Slice index 354; CT
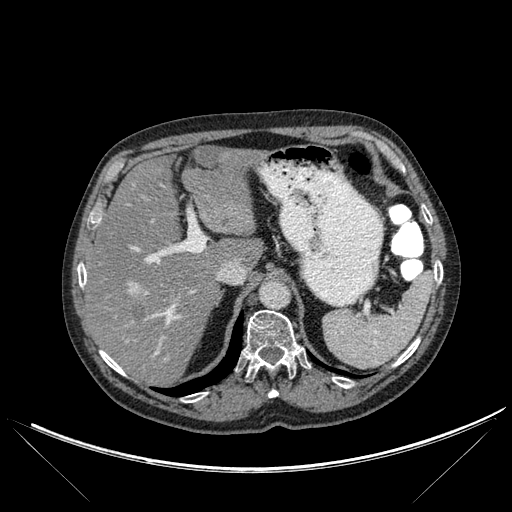

Liver — l=182, t=148, r=263, b=234; l=85, t=157, r=263, b=387.
Bone — l=332, t=377, r=353, b=388; l=241, t=310, r=303, b=374; l=434, t=261, r=442, b=282; l=181, t=392, r=206, b=402; l=77, t=263, r=86, b=286; l=268, t=389, r=278, b=397; l=100, t=350, r=125, b=375; l=394, t=338, r=419, b=365; l=422, t=205, r=432, b=223.
Liver lesion — l=196, t=146, r=226, b=164; l=133, t=304, r=144, b=322.
Lung — l=155, t=313, r=242, b=396; l=327, t=367, r=351, b=375.